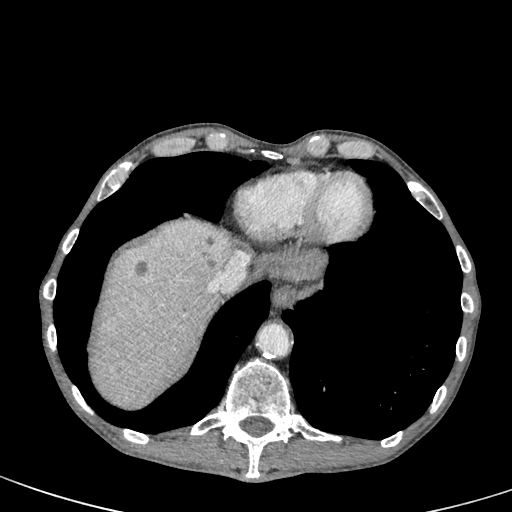
CT image; 512x512
Liver: 90,220,232,409; 265,262,304,280.
Hepatic lesion: 265,251,326,279; 136,262,147,274; 223,248,231,258.